Abdomen, 512x512, CT image 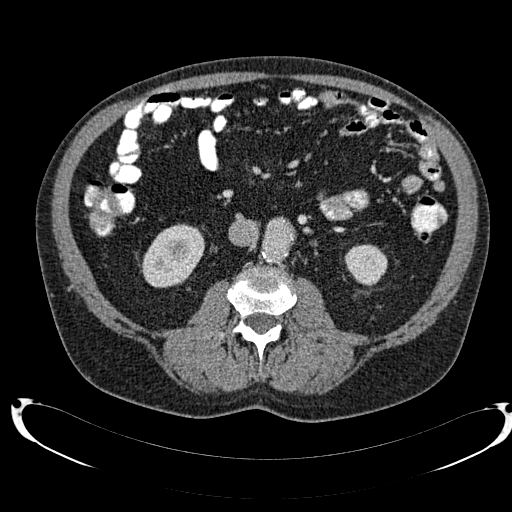
- kidney: bbox=[142, 224, 204, 287]; bbox=[345, 245, 387, 285]